Computed tomography | Field of view 335x335 mm 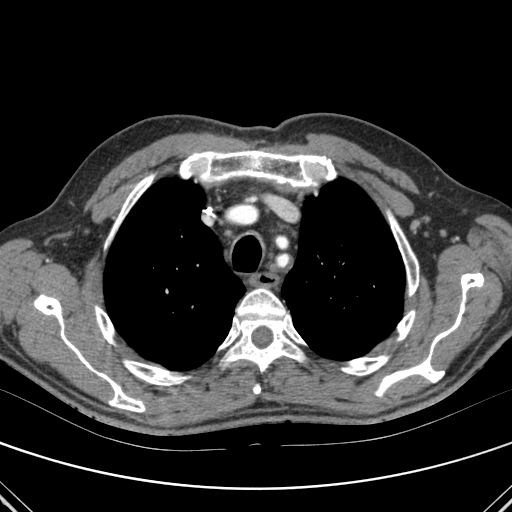 {"bone": ["<box>123,360,188,385</box>", "<box>397,310,415,340</box>", "<box>218,288,306,371</box>", "<box>253,384,260,393</box>", "<box>375,273,483,396</box>", "<box>105,174,154,248</box>", "<box>34,294,145,412</box>", "<box>387,211,418,296</box>", "<box>341,355,388,375</box>", "<box>179,150,336,186</box>", "<box>95,306,114,344</box>"], "lung": ["<box>103,178,245,370</box>", "<box>281,178,404,360</box>"]}